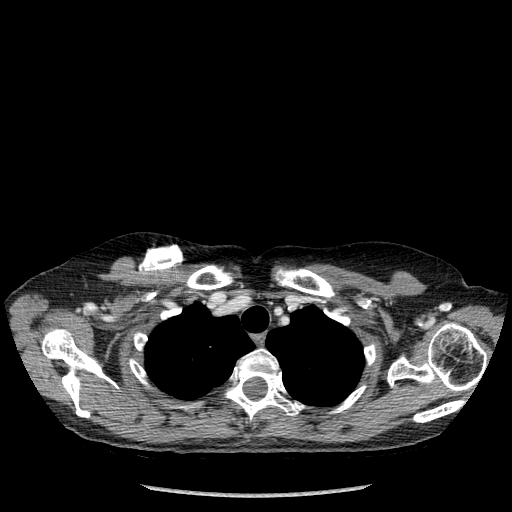
Chest. CT scan slice.

2 lung regions are bounded by <bbox>145, 302, 268, 399</bbox>, <bbox>266, 305, 364, 406</bbox>. 13 bone regions are bounded by <bbox>186, 265, 232, 289</bbox>, <bbox>324, 308, 350, 325</bbox>, <bbox>364, 344, 376, 365</bbox>, <bbox>387, 323, 487, 391</bbox>, <bbox>41, 328, 118, 417</bbox>, <bbox>160, 305, 181, 319</bbox>, <bbox>413, 400, 464, 422</bbox>, <bbox>133, 332, 147, 350</bbox>, <bbox>276, 269, 334, 298</bbox>, <bbox>225, 348, 304, 419</bbox>, <bbox>331, 385, 366, 412</bbox>, <bbox>170, 403, 201, 409</bbox>, <bbox>129, 359, 147, 385</bbox>.